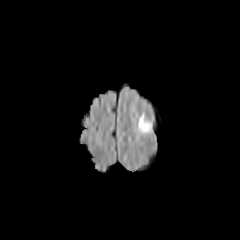
FLAIR magnetic resonance.
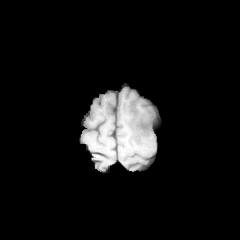
T1-weighted MR image.
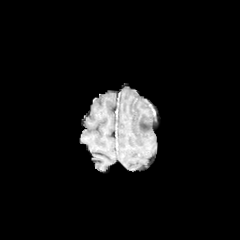
Post-contrast T1-weighted MRI of the same slice.
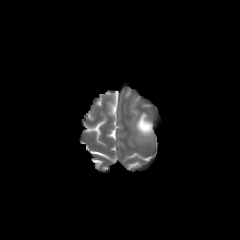
Same slice, T2-weighted MR image.
Brain
Edema at 137, 114, 156, 140.